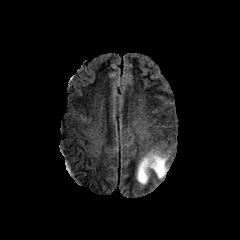
FLAIR MR.
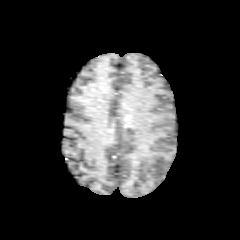
T1-weighted MRI.
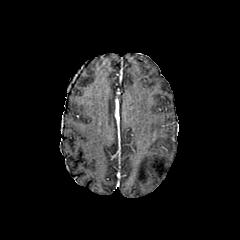
Post-contrast T1-weighted MR image.
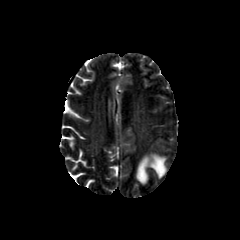
Same slice, T2-weighted magnetic resonance.
Head
Edema = (left=136, top=152, right=167, bottom=184).